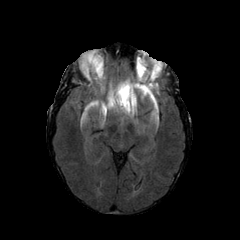
FLAIR MR image.
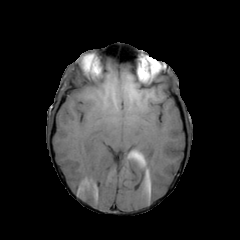
Same slice, T1-weighted MR.
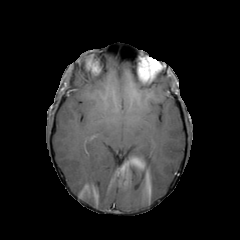
Same slice, post-contrast T1-weighted MR image.
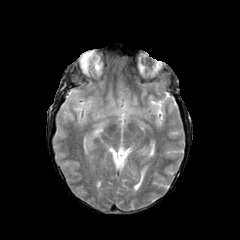
T2-weighted MR.
Brain, Image size 240x240
3 edema regions are located at 136, 68, 161, 113; 117, 86, 135, 114; 84, 101, 98, 110.